Abdomen; Slice 25 of 93; CT scan slice 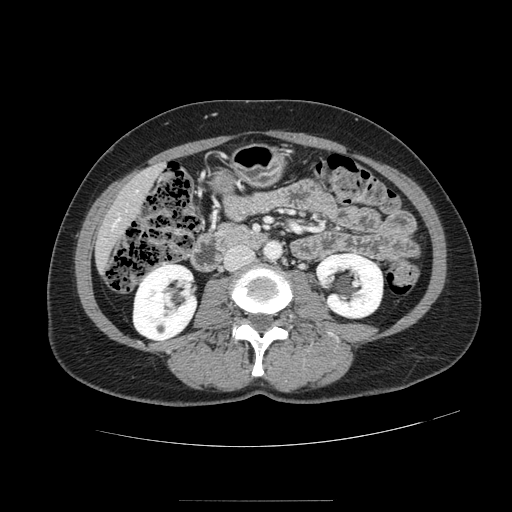
Findings:
- pancreas: (211, 222, 267, 254)